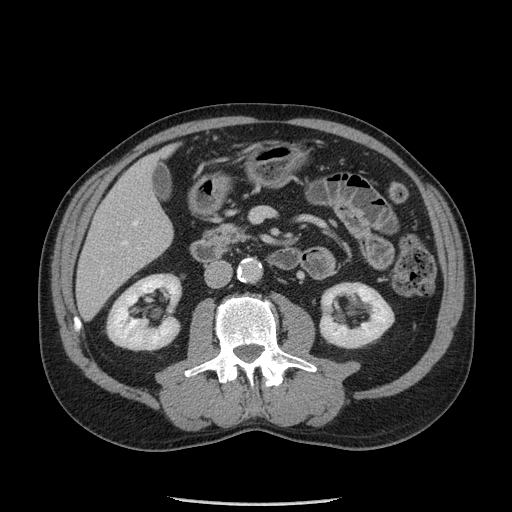

512x512 px; CT slice
The pancreas appears at (left=203, top=223, right=248, bottom=252).